Liver, Field of view 398x398 mm, Slice 98 of 161, CT 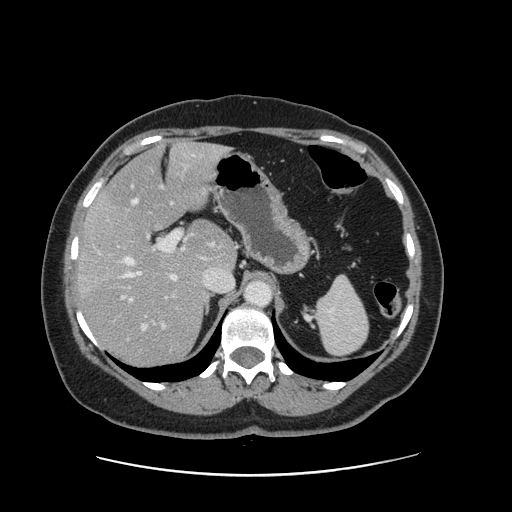
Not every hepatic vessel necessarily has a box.
hepatic_vessel:
  - [123, 257, 133, 264]
  - [142, 324, 146, 329]
  - [182, 247, 184, 249]
  - [171, 274, 176, 279]
  - [147, 235, 148, 236]
  - [129, 298, 132, 300]
  - [126, 271, 140, 277]
  - [122, 296, 124, 298]
  - [162, 323, 163, 326]
  - [202, 257, 205, 258]